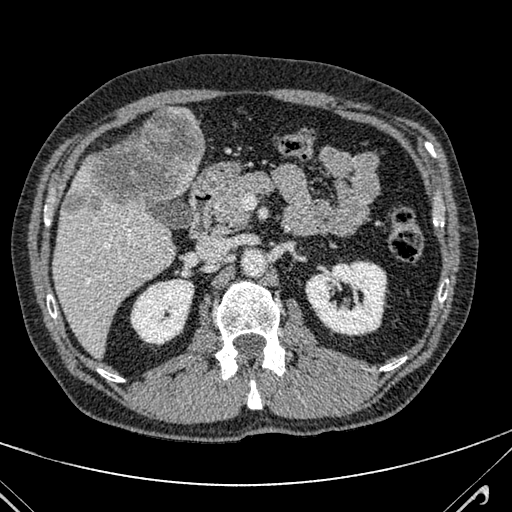
Computed tomography

Findings:
• focal liver lesion: (x1=63, y1=109, x2=201, y2=213)
• liver: (x1=52, y1=199, x2=174, y2=355), (x1=71, y1=157, x2=94, y2=196), (x1=171, y1=158, x2=199, y2=195), (x1=176, y1=109, x2=194, y2=120)